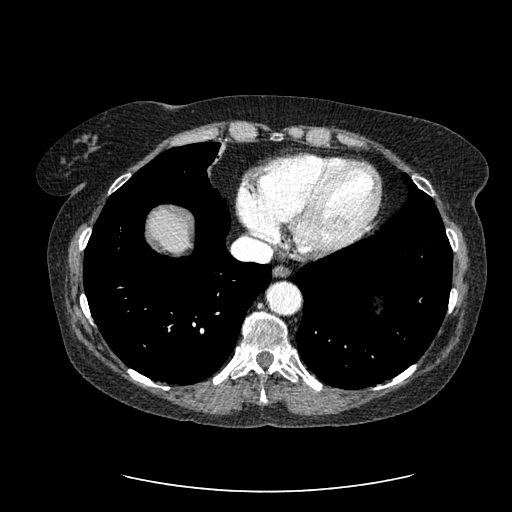 Computed tomography | Liver
Liver — (149, 209, 190, 255).